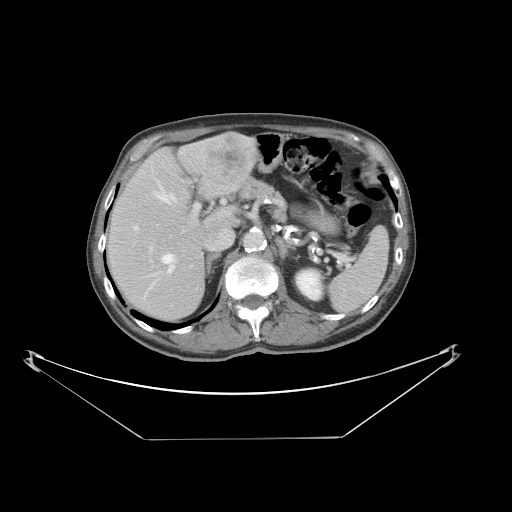

Liver. Computed tomography.
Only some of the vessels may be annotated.
* hepatic vessel: <box>182,226,186,233</box>, <box>203,208,232,223</box>, <box>143,281,155,298</box>, <box>154,180,175,203</box>, <box>188,204,200,227</box>, <box>133,225,137,230</box>, <box>162,254,174,272</box>, <box>149,247,152,251</box>, <box>148,272,160,276</box>, <box>205,229,224,251</box>
* liver tumor: <box>203,133,254,186</box>